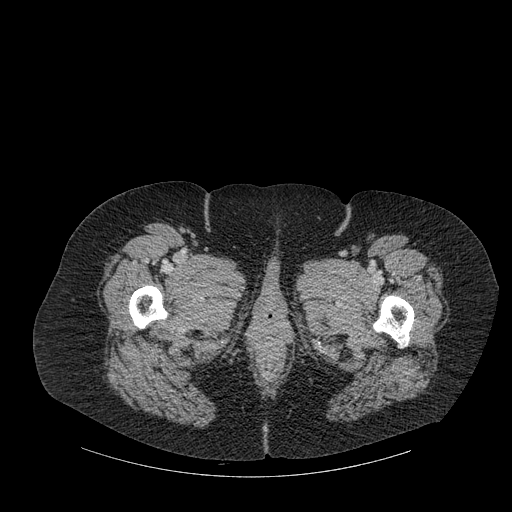

Image size 512x512, CT

2 bone regions are located at (129,285,167,328), (373,296,413,346).